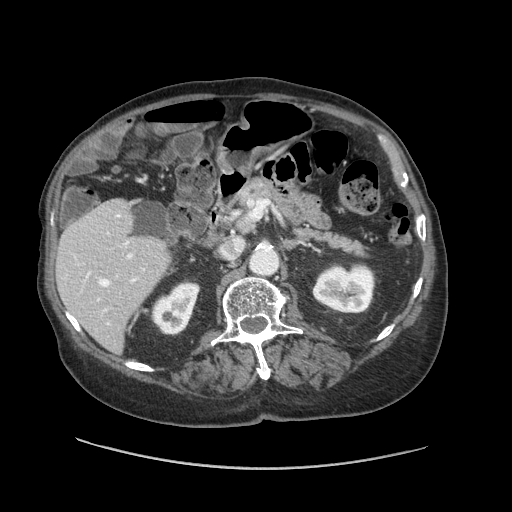

CT image | 512x512 | Liver
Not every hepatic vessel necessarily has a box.
Findings:
- hepatic vessel: box=[221, 248, 232, 258]; box=[233, 239, 243, 251]; box=[99, 279, 109, 286]